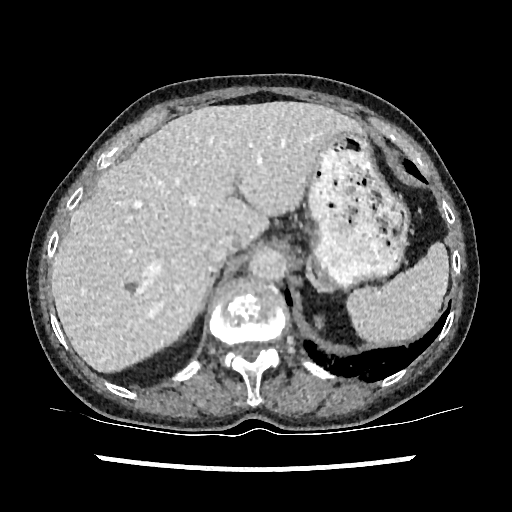 CT scan slice. 512x512 px.
{
  "liver": [
    "53, 103, 362, 371"
  ],
  "hepatic_lesion": [
    "125, 284, 136, 293"
  ]
}